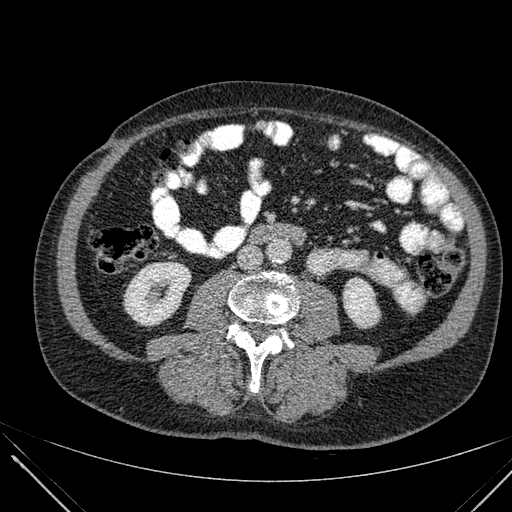 CT slice; 512x512 px
<segmentation>
  <kidney>125:262:190:325, 344:278:378:327</kidney>
</segmentation>